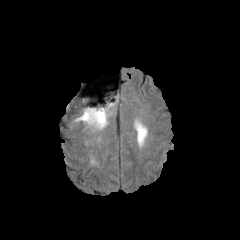
FLAIR MR image.
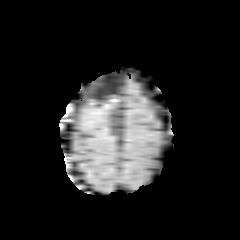
T1-weighted MR image of the same slice.
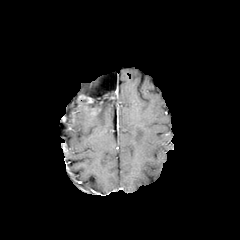
Post-contrast T1-weighted magnetic resonance of the same slice.
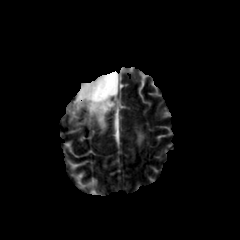
T2-weighted MRI.
* edema: 135 123 147 145, 73 102 115 133
* non-enhancing tumor core: 88 100 111 115